512x512. Thorax. CT slice. 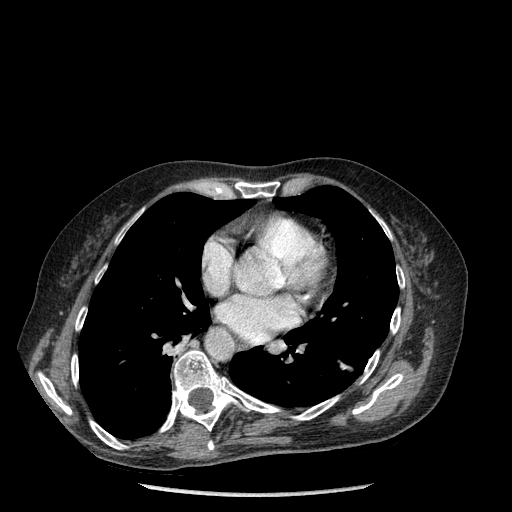

{
  "bone": [
    "115:208:144:243",
    "352:373:403:414",
    "235:181:279:197",
    "396:266:404:288",
    "390:307:400:333",
    "293:395:339:420",
    "38:372:71:414",
    "71:354:78:385",
    "160:349:280:432",
    "207:440:214:449",
    "360:350:379:383",
    "89:420:127:449",
    "75:307:87:330",
    "373:214:392:239"
  ],
  "lung": [
    "79:192:253:439",
    "229:185:398:407"
  ]
}